Image size 512x512 | Abdomen | CT scan slice 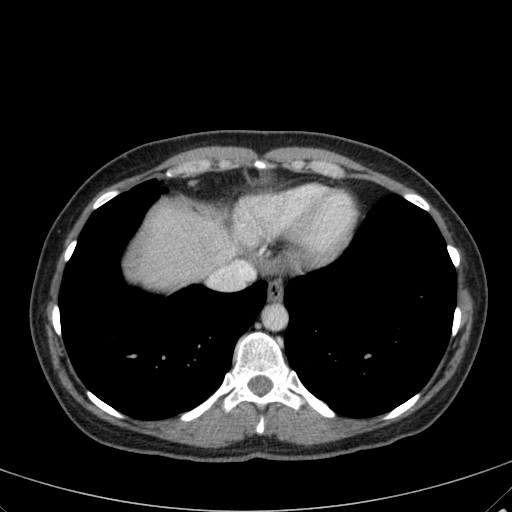 The liver appears at box(125, 199, 256, 291).